32x54 px | MRI | Slice 18 of 34 | Hippocampus 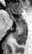 The anterior hippocampus is located at 13 17 15 20. The posterior hippocampus appears at 12 25 27 45.